Head. Slice 75 of 155.
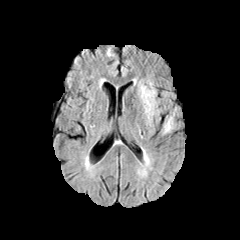
FLAIR MR image.
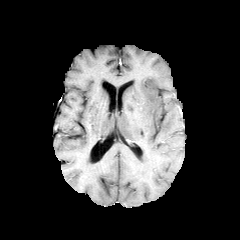
T1-weighted MRI of the same slice.
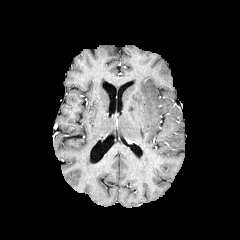
Post-contrast T1-weighted MR image of the same slice.
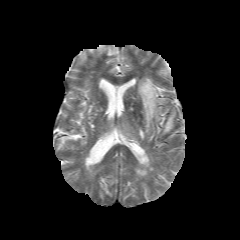
T2-weighted MRI of the same slice.
Edema = box=[163, 113, 174, 133]; box=[138, 80, 156, 125].